FLAIR MR.
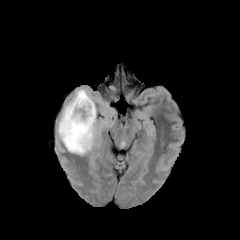
T1-weighted MR.
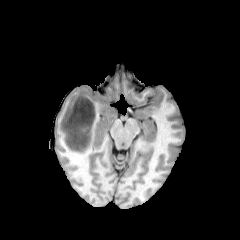
Post-contrast T1-weighted MRI.
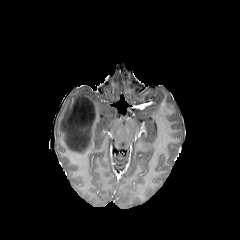
T2-weighted MR image.
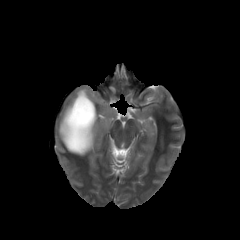
Head; 240x240 px
The edema is bounded by (x1=58, y1=88, x2=98, y2=156). The non-enhancing tumor core lies within (x1=63, y1=97, x2=95, y2=152).